CT; 512x512 px
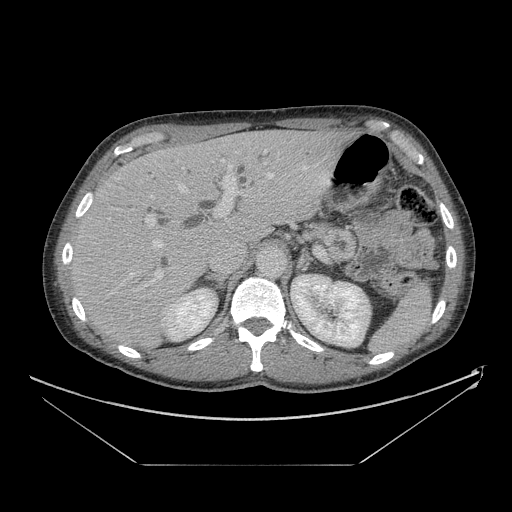

* pancreas: (306, 221, 356, 262)